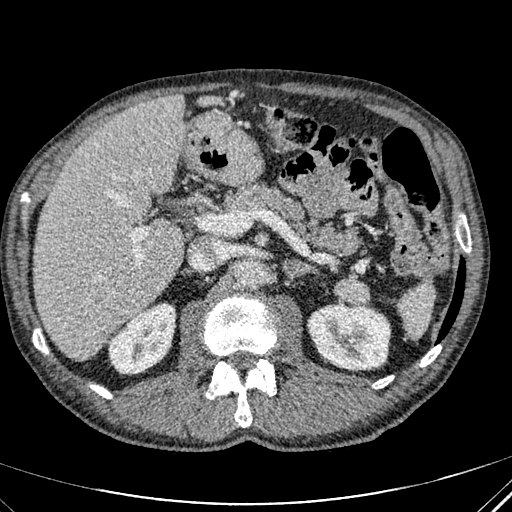
Computed tomography. <segmentation>
  <liver>[34, 96, 186, 359]</liver>
  <focal_liver_lesion>[160, 96, 174, 107]</focal_liver_lesion>
  <kidney>[309, 305, 389, 369], [109, 304, 174, 372]</kidney>
</segmentation>